Slice 120/155, Brain
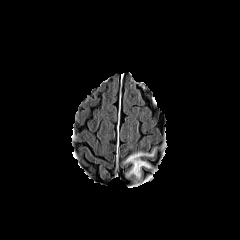
FLAIR MRI.
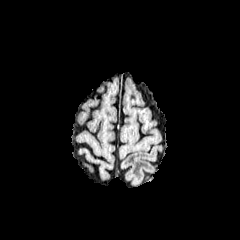
Same slice, T1-weighted MRI.
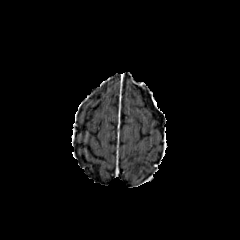
Post-contrast T1-weighted magnetic resonance.
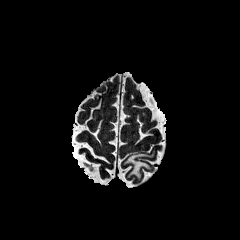
T2-weighted MR image.
<segmentation>
  <edema>bbox=[123, 150, 154, 180]</edema>
</segmentation>